Magnetic resonance; Field of view 400 mm wide, 1.37 mm slice spacing
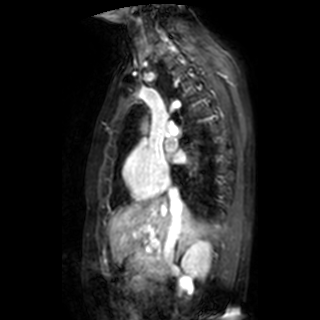

2 left atrium regions are bounded by box=[174, 151, 185, 162]; box=[165, 139, 176, 152].